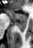 Hippocampus | MRI
anterior hippocampus: <box>6,10,26,21</box> | posterior hippocampus: <box>15,22,26,31</box>